CT image; Slice 32 of 87

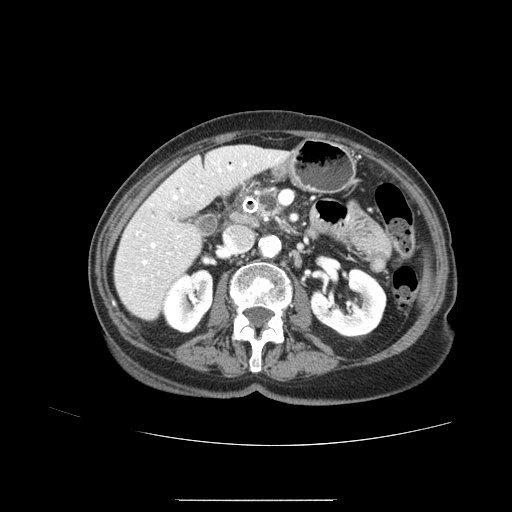

pancreas:
  - [x1=257, y1=188, x2=282, y2=216]